FLAIR MR.
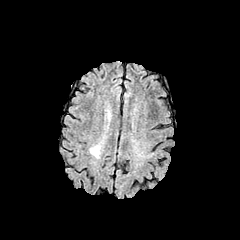
T1-weighted MRI.
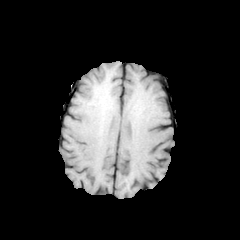
Post-contrast T1-weighted magnetic resonance.
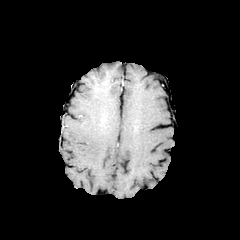
T2-weighted magnetic resonance.
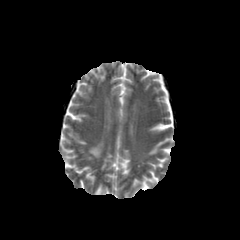
Brain
The edema is at box=[90, 142, 103, 158].